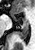

MR | Image size 35x50
<segmentation>
  <anterior_hippocampus>box=[14, 17, 16, 21]; box=[22, 18, 28, 23]</anterior_hippocampus>
  <posterior_hippocampus>box=[16, 24, 28, 39]</posterior_hippocampus>
</segmentation>